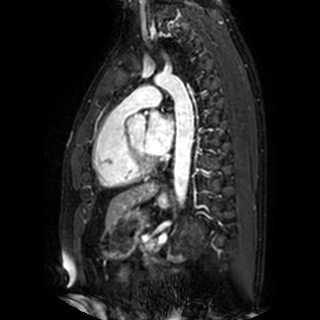

MRI slice. Cardiac.
The left atrium is bounded by <box>145,111,174,154</box>.